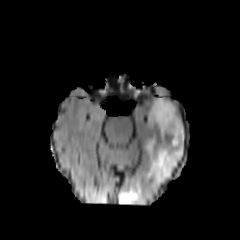
FLAIR MRI.
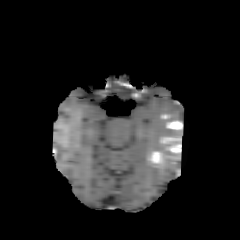
T1-weighted MR of the same slice.
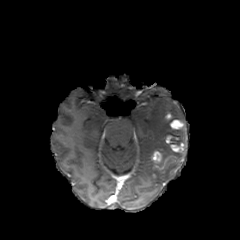
Post-contrast T1-weighted MR image.
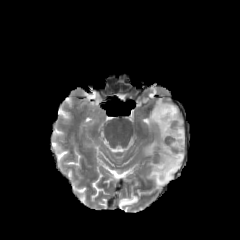
Same slice, T2-weighted MR.
Head
non-enhancing tumor core: box(168, 135, 185, 146); box(159, 156, 178, 164) | edema: box(119, 197, 138, 203); box(142, 90, 185, 185) | enhancing tumor: box(166, 136, 185, 152); box(170, 119, 183, 129); box(152, 151, 161, 163)